Field of view 410x410 mm | Image size 512x512 | Computed tomography 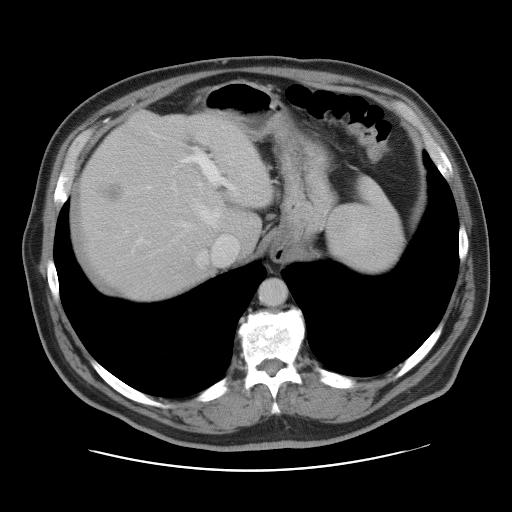 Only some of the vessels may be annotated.
hepatic vessel: region(182, 147, 236, 193); region(197, 183, 200, 185); region(196, 203, 219, 226); region(212, 235, 238, 264); region(148, 186, 150, 187); region(182, 223, 189, 231); region(200, 251, 205, 263); region(136, 239, 140, 242) | liver tumor: region(91, 178, 131, 202)